512x512, CT scan slice, Field of view 381x381 mm, Slice index 246 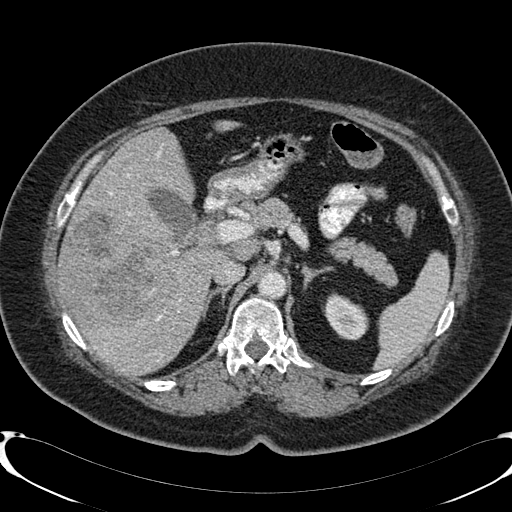

3 liver regions appear at (x1=58, y1=284, x2=66, y2=308), (x1=62, y1=127, x2=226, y2=374), (x1=219, y1=120, x2=234, y2=129). The liver lesion lies within (x1=58, y1=211, x2=174, y2=327). The kidney appears at (x1=326, y1=296, x2=365, y2=337).